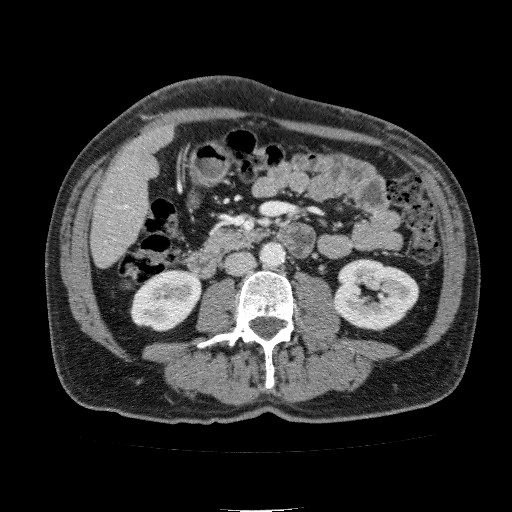

CT slice
Liver: bounding box x1=91, y1=122, x2=178, y2=269.
Kidney: bounding box x1=132, y1=271, x2=200, y2=329; x1=334, y1=260, x2=417, y2=328.